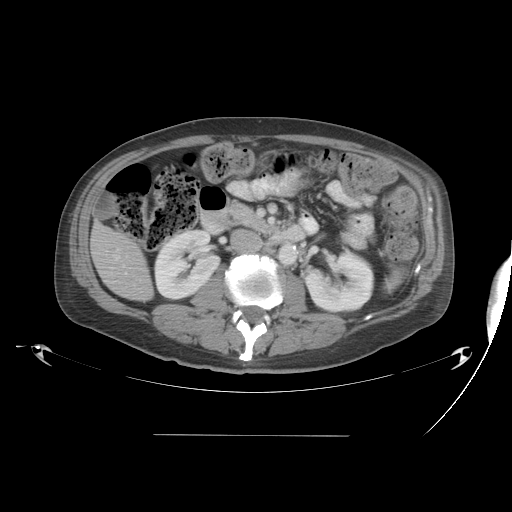 CT image
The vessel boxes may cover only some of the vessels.
Segmented structures:
- hepatic vessel: x1=113 y1=255 x2=119 y2=260, x1=124 y1=272 x2=126 y2=274